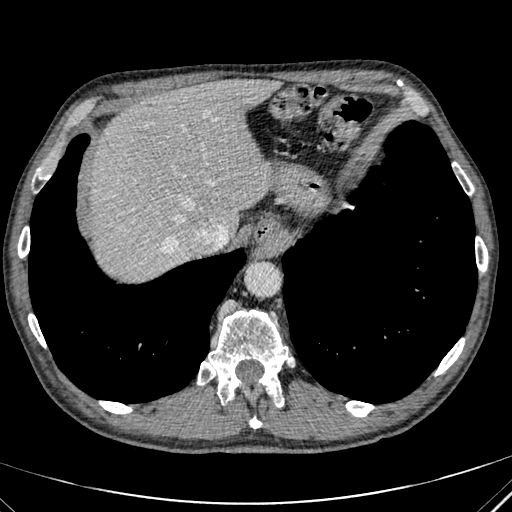

Computed tomography

<segmentation>
  <liver>bbox(90, 79, 280, 280)</liver>
</segmentation>